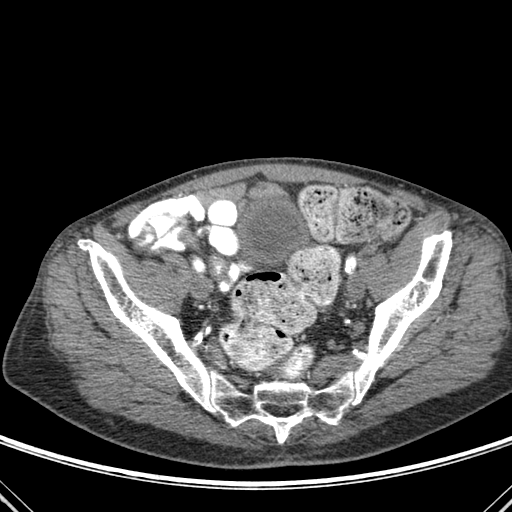 Image size 512x512; CT
2 bone regions are bounded by bbox=[346, 257, 355, 268]; bbox=[78, 230, 452, 443].